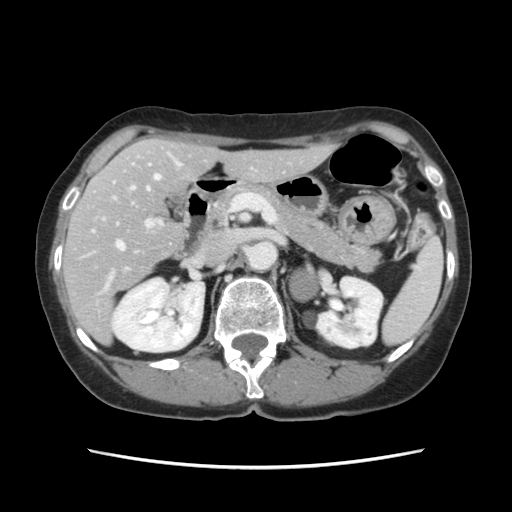
Abdomen, CT slice
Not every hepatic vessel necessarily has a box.
Annotated regions:
* hepatic vessel: region(102, 218, 104, 220); region(154, 175, 159, 179); region(113, 197, 115, 199); region(168, 153, 180, 165); region(147, 187, 149, 190); region(116, 241, 123, 249); region(130, 186, 135, 189)